FLAIR MRI.
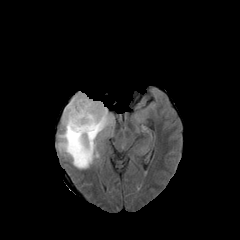
T1-weighted MR image.
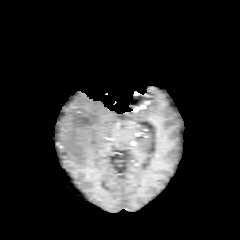
Post-contrast T1-weighted MR image.
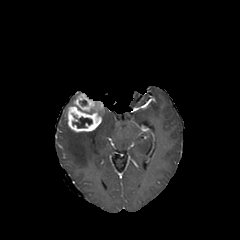
T2-weighted MR.
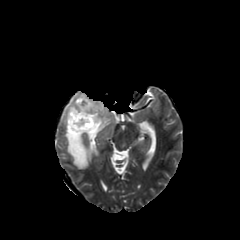
Brain
Findings:
- non-enhancing tumor core: <box>72,116,92,128</box>
- edema: <box>58,108,114,168</box>
- enhancing tumor: <box>63,92,105,132</box>